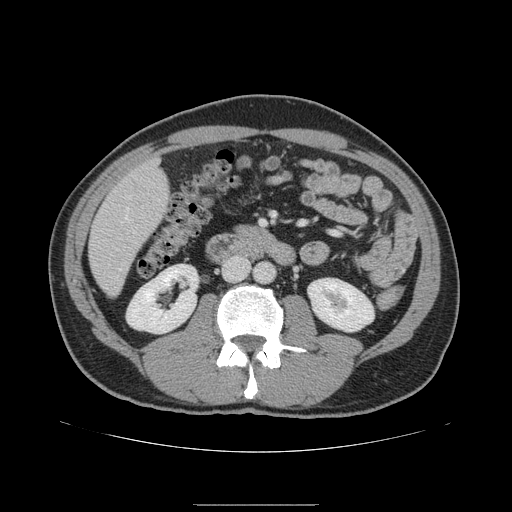

CT. 512x512 px. <segmentation>
  <pancreas><bbox>236, 225, 274, 242</bbox></pancreas>
</segmentation>